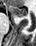
Magnetic resonance; Medial temporal lobe

Anterior hippocampus at [9, 6, 27, 17].